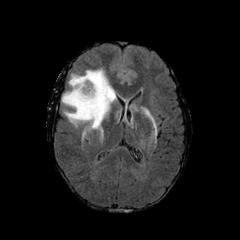
FLAIR MR.
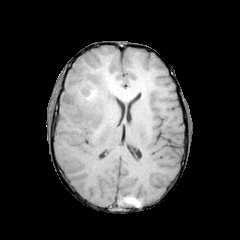
T1-weighted MR.
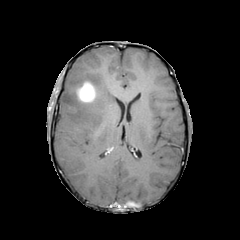
Post-contrast T1-weighted MR image.
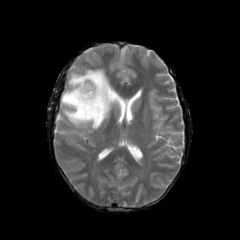
T2-weighted MR image.
Head
{
  "enhancing_tumor": [
    "(x1=76, y1=82, x2=96, y2=102)"
  ],
  "edema": [
    "(x1=61, y1=68, x2=116, y2=129)"
  ]
}